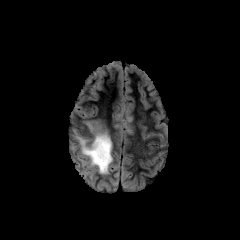
FLAIR MR.
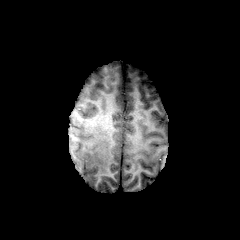
T1-weighted MR image.
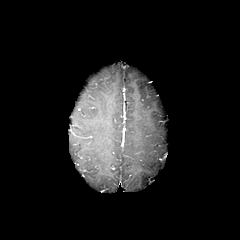
Same slice, post-contrast T1-weighted magnetic resonance.
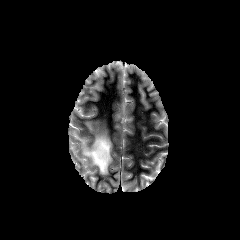
T2-weighted MR of the same slice.
Head
The edema lies within 79:132:112:174.